512x512 | CT scan slice

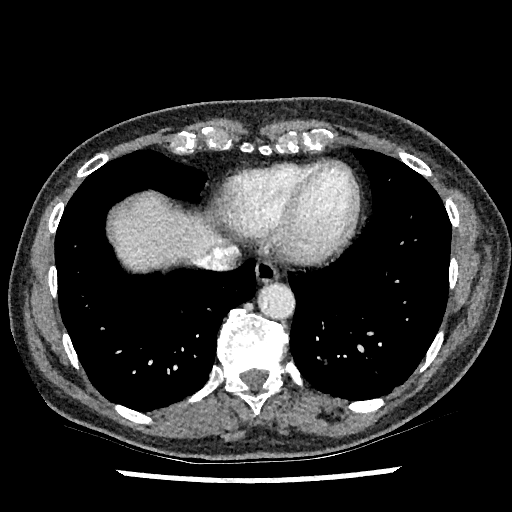
Liver = 108, 193, 224, 270.